FLAIR MR image.
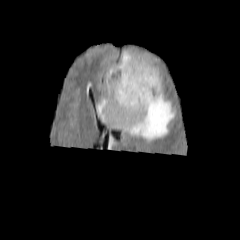
T1-weighted MR.
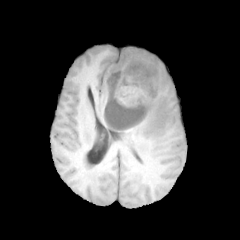
Post-contrast T1-weighted MR image.
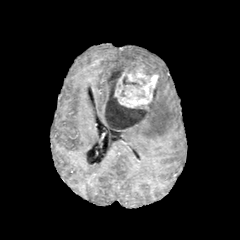
T2-weighted MR image.
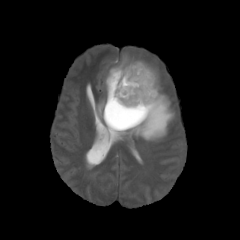
2 edema regions are located at <bbox>99, 82, 176, 140</bbox>, <bbox>117, 52, 158, 73</bbox>. The enhancing tumor appears at <bbox>115, 66, 158, 108</bbox>. 2 non-enhancing tumor core regions are located at <bbox>122, 76, 141, 88</bbox>, <bbox>104, 64, 157, 129</bbox>.